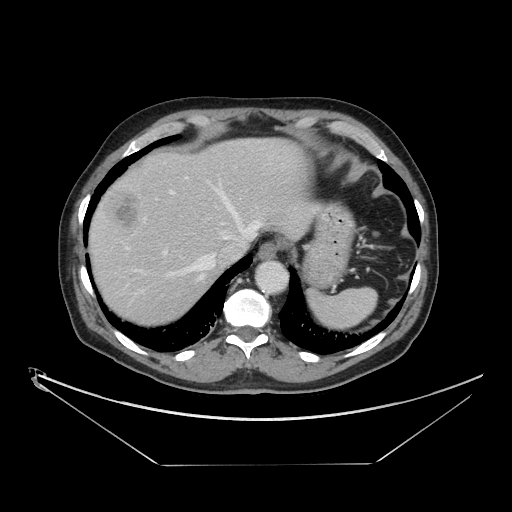 CT; Liver; 512x512 px
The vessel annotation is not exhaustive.
Annotated regions:
- hepatic vessel: <bbox>143, 217, 145, 221</bbox>, <bbox>126, 247, 128, 249</bbox>, <bbox>181, 253, 215, 279</bbox>, <bbox>214, 188, 260, 237</bbox>, <bbox>170, 191, 173, 193</bbox>, <bbox>138, 289, 141, 291</bbox>, <bbox>223, 235, 230, 239</bbox>, <bbox>221, 222, 225, 224</bbox>, <bbox>165, 273, 173, 276</bbox>, <bbox>186, 177, 187, 178</bbox>, <bbox>163, 251, 166, 254</bbox>, <bbox>132, 269, 141, 271</bbox>
- liver tumor: <bbox>104, 189, 142, 230</bbox>